512x512 px, CT slice, Abdomen
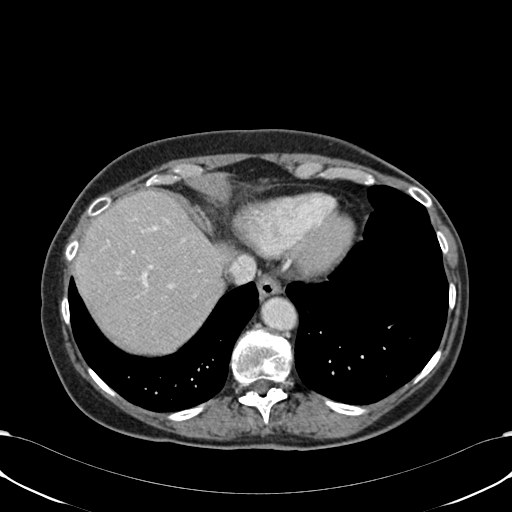
liver:
  - {"x1": 76, "y1": 191, "x2": 227, "y2": 352}